CT image, Slice 94 of 158

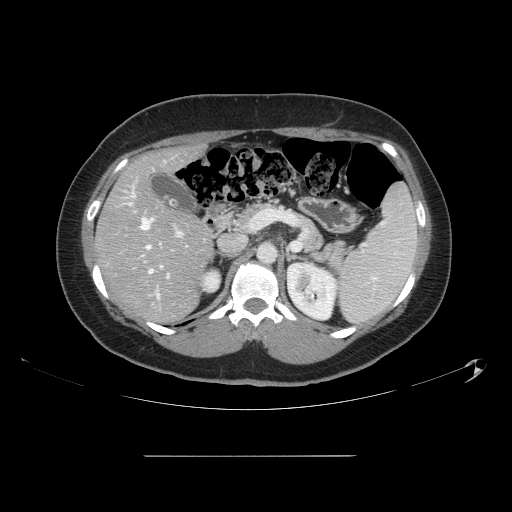 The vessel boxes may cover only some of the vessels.
Hepatic vessel: (x1=146, y1=245, x2=150, y2=248), (x1=167, y1=275, x2=168, y2=277), (x1=132, y1=190, x2=134, y2=197), (x1=157, y1=294, x2=159, y2=298), (x1=149, y1=269, x2=152, y2=272), (x1=129, y1=202, x2=132, y2=205), (x1=141, y1=218, x2=153, y2=229), (x1=176, y1=232, x2=181, y2=236).